Brain; Field of view 240 mm wide, 1.00 mm slice spacing
FLAIR magnetic resonance.
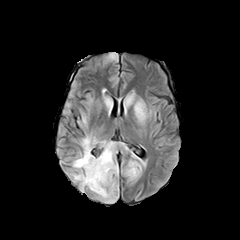
T1-weighted MR image.
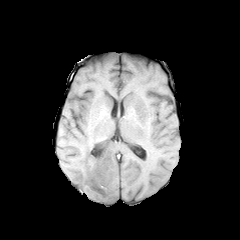
Post-contrast T1-weighted magnetic resonance.
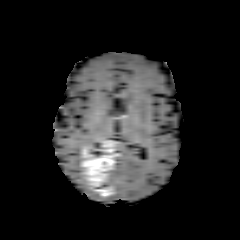
T2-weighted MRI.
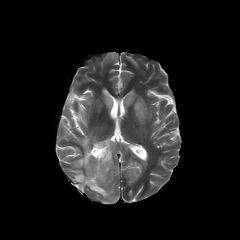
Edema: (72, 171, 87, 189), (74, 136, 93, 167).
Non-enhancing tumor core: (96, 176, 112, 193), (88, 140, 111, 160).
Enhancing tumor: (82, 141, 113, 196).